Computed tomography. 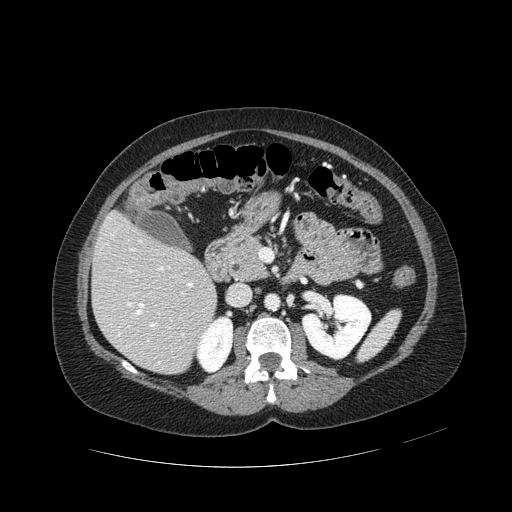 pancreas:
  - 229,240,267,281